Liver, Computed tomography, Slice index 96
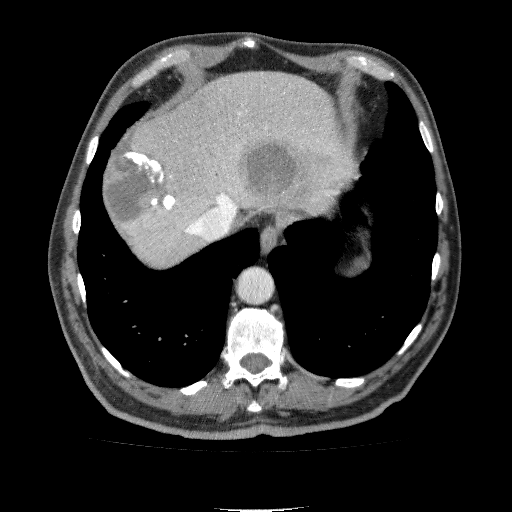

liver: rect(117, 72, 348, 268) | hepatic lesion: rect(104, 144, 180, 230); rect(238, 138, 332, 204)